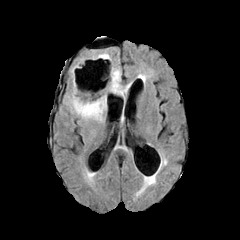
FLAIR magnetic resonance.
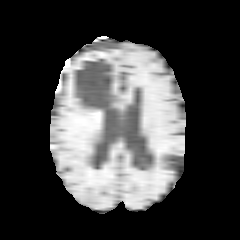
T1-weighted magnetic resonance.
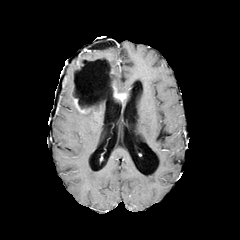
Post-contrast T1-weighted MR of the same slice.
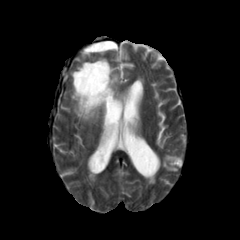
T2-weighted MR.
Brain
4 edema regions are located at box=[137, 74, 147, 81]; box=[97, 49, 111, 60]; box=[108, 66, 130, 93]; box=[70, 81, 107, 121]. The non-enhancing tumor core appears at box=[74, 66, 114, 111]. The enhancing tumor is bounded by box=[113, 88, 125, 96].